Image size 512x512 | CT slice 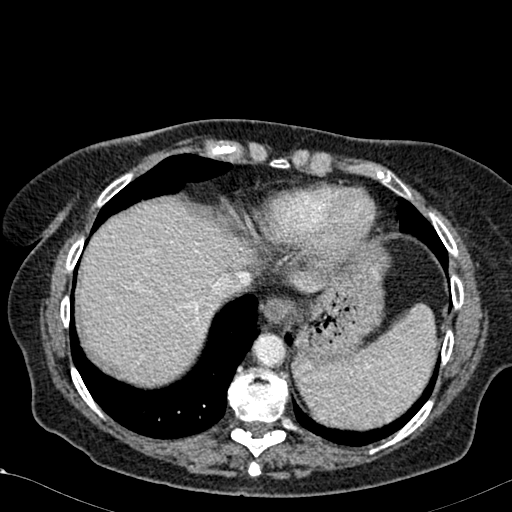 liver:
  - <bbox>81, 202, 246, 383</bbox>
  - <bbox>291, 270, 323, 291</bbox>